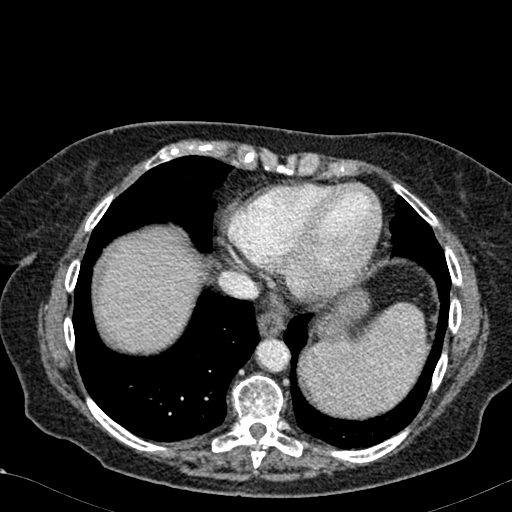
Computed tomography

The liver lies within region(100, 235, 195, 350).